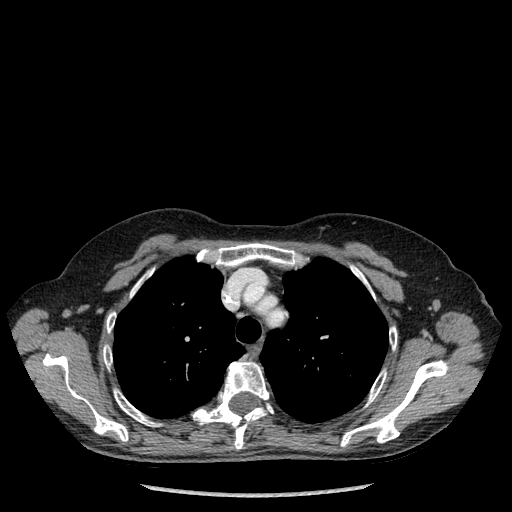 Computed tomography. Image size 512x512. Chest. 2 lung regions are bounded by (left=260, top=258, right=388, bottom=422), (left=113, top=256, right=260, bottom=418). 11 bone regions are bounded by (left=103, top=345, right=112, bottom=369), (left=130, top=271, right=152, bottom=297), (left=42, top=354, right=128, bottom=441), (left=350, top=265, right=375, bottom=298), (left=196, top=243, right=308, bottom=266), (left=192, top=361, right=273, bottom=449), (left=113, top=389, right=161, bottom=426), (left=365, top=369, right=386, bottom=406), (left=106, top=312, right=116, bottom=333), (left=341, top=360, right=448, bottom=446), (left=389, top=326, right=397, bottom=350).